Heart; MRI; Slice index 18; Field of view 400 mm wide, 1.37 mm slice spacing

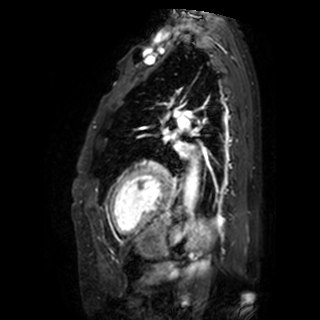

2 left atrium regions are located at [175, 143, 187, 156], [163, 129, 169, 138].